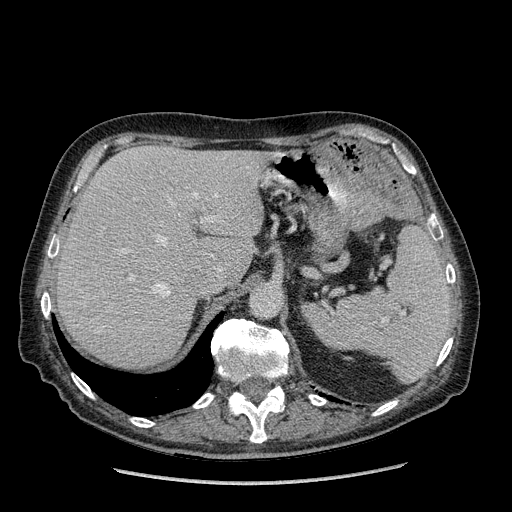
Liver. CT image.

liver: x1=57, y1=146, x2=267, y2=369